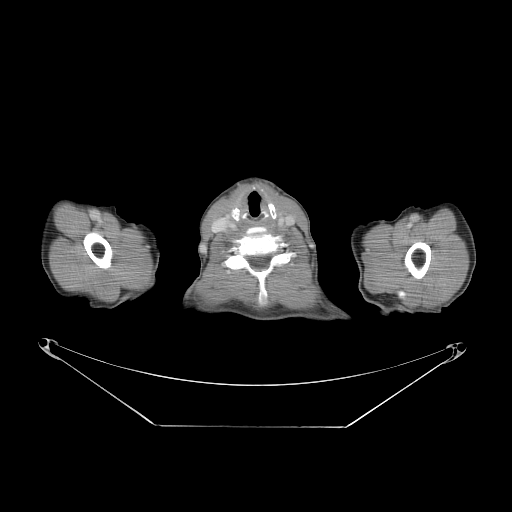
512x512. CT.

Annotated regions:
• bone: {"x1": 84, "y1": 233, "x2": 111, "y2": 268}, {"x1": 405, "y1": 242, "x2": 430, "y2": 278}, {"x1": 226, "y1": 227, "x2": 289, "y2": 301}